Image size 240x240, Slice 60/155
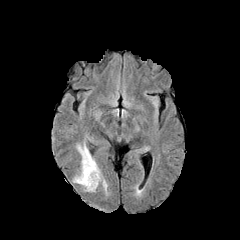
FLAIR MR image.
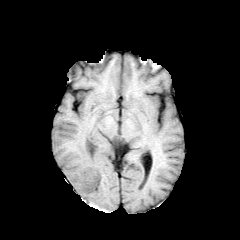
T1-weighted magnetic resonance of the same slice.
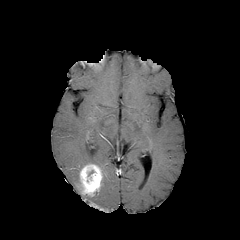
Post-contrast T1-weighted MR.
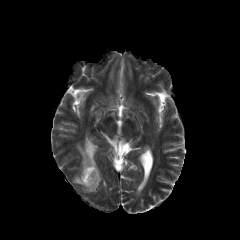
T2-weighted magnetic resonance.
edema: left=76, top=143, right=96, bottom=167 | enhancing tumor: left=75, top=163, right=102, bottom=194